Abdomen. Computed tomography. Slice 68 of 83.

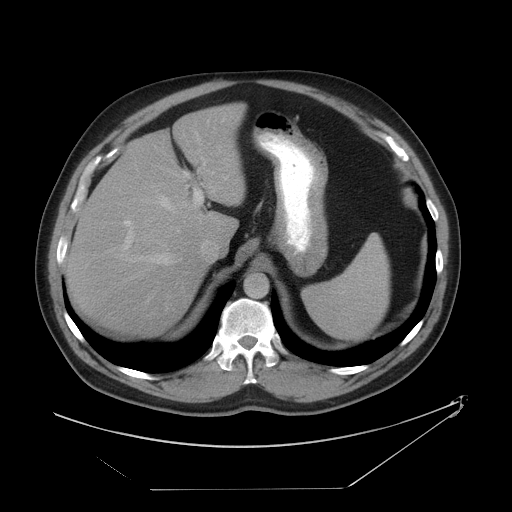
spleen: 303 235 390 339